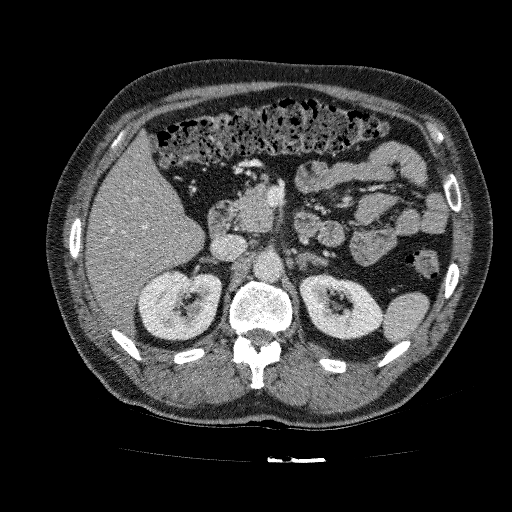

512x512 px, CT slice
The liver is at [x1=85, y1=130, x2=205, y2=335]. 2 kidney regions are located at [x1=300, y1=275, x2=382, y2=338], [x1=138, y1=272, x2=220, y2=339].